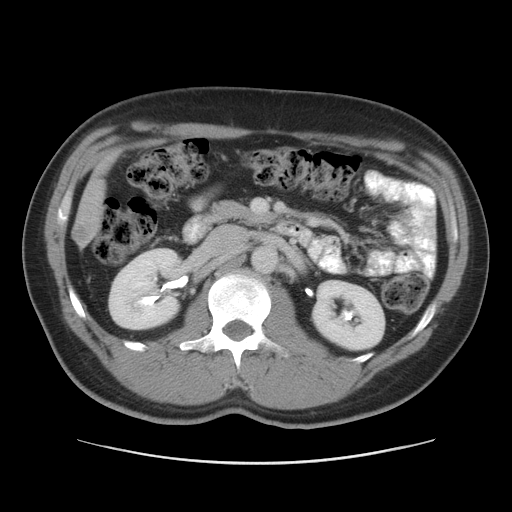 CT scan slice
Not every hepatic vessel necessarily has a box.
liver tumor: [x1=73, y1=220, x2=97, y2=245]